FLAIR MR.
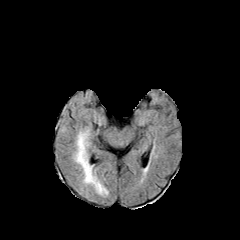
T1-weighted MRI.
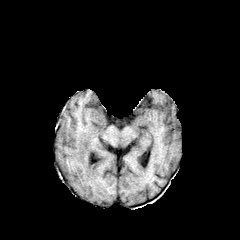
Post-contrast T1-weighted MRI.
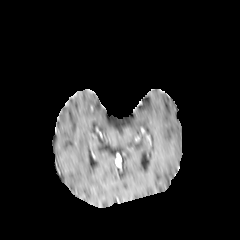
T2-weighted MR image.
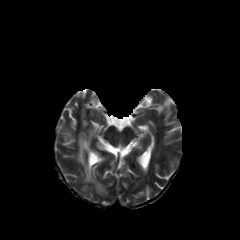
Head; Image size 240x240
The edema appears at (left=72, top=130, right=107, bottom=195).